FLAIR MR image.
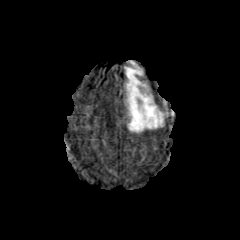
T1-weighted MR.
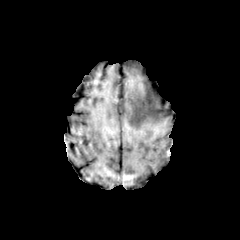
Post-contrast T1-weighted MRI.
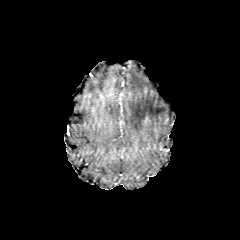
T2-weighted magnetic resonance.
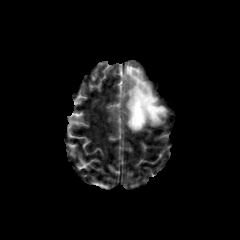
Brain, Image size 240x240
Edema — 124:62:164:132.